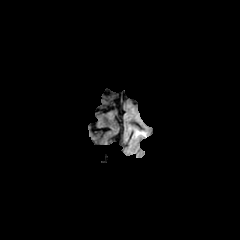
FLAIR MRI.
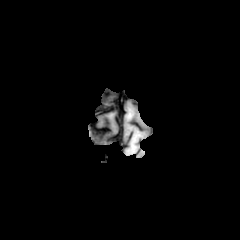
Same slice, T1-weighted magnetic resonance.
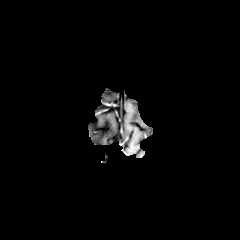
Same slice, post-contrast T1-weighted MR image.
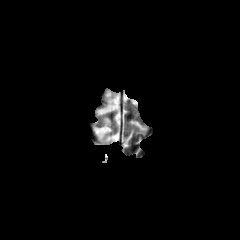
T2-weighted MRI.
240x240 px
Findings:
• edema: rect(132, 129, 146, 137)